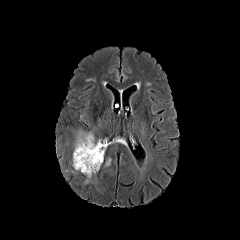
FLAIR magnetic resonance.
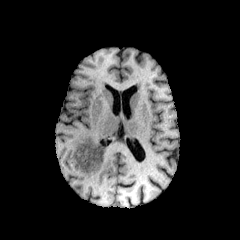
T1-weighted MR image.
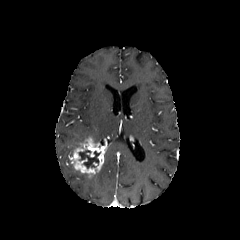
Same slice, post-contrast T1-weighted MRI.
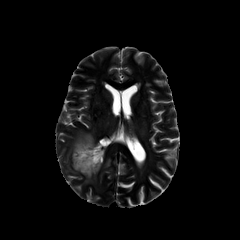
T2-weighted MR of the same slice.
Image size 240x240. Brain.
<segmentation>
  <edema>rect(71, 131, 94, 152)</edema>
  <enhancing_tumor>rect(71, 138, 106, 178)</enhancing_tumor>
  <non-enhancing_tumor_core>rect(79, 150, 99, 168)</non-enhancing_tumor_core>
</segmentation>